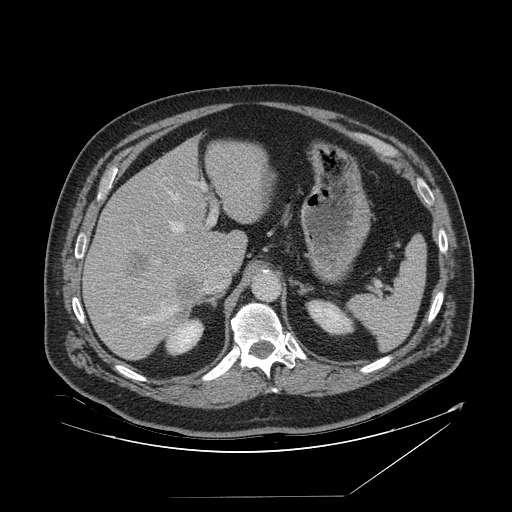 512x512 | CT
{
  "spleen": [
    "348, 237, 426, 349"
  ]
}